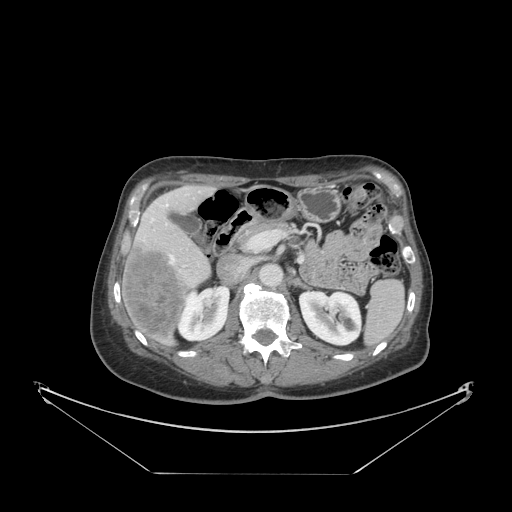 Computed tomography; 512x512 px
Spleen: bounding box rect(366, 280, 404, 344).